Slice 16 of 53, Abdomen, CT scan slice

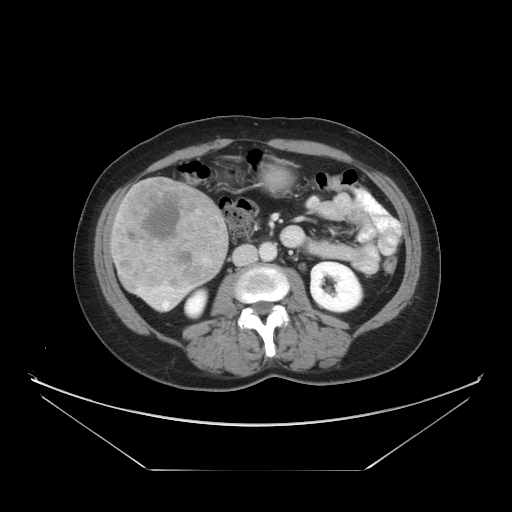
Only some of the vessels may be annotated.
The liver tumor is located at region(113, 179, 226, 293).